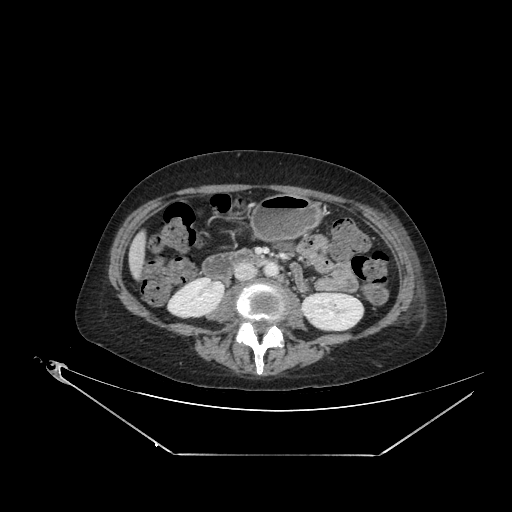

CT. • kidney: 168 278 223 316, 302 293 362 330
• liver: 127 229 148 282